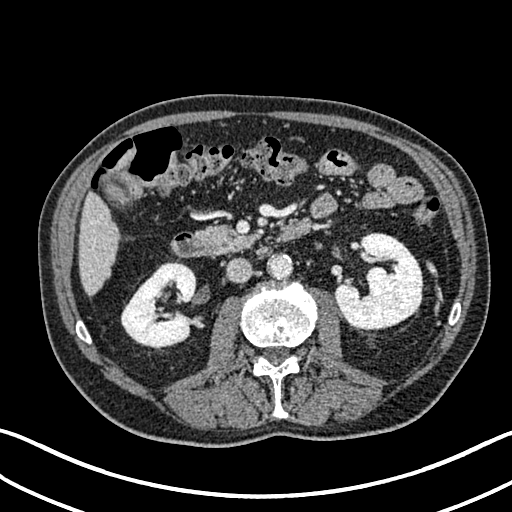

CT scan slice
Liver — box=[78, 191, 118, 294]; box=[113, 149, 135, 170].
Kidney — box=[335, 234, 422, 328]; box=[122, 263, 195, 347].